Image size 512x512. CT image.
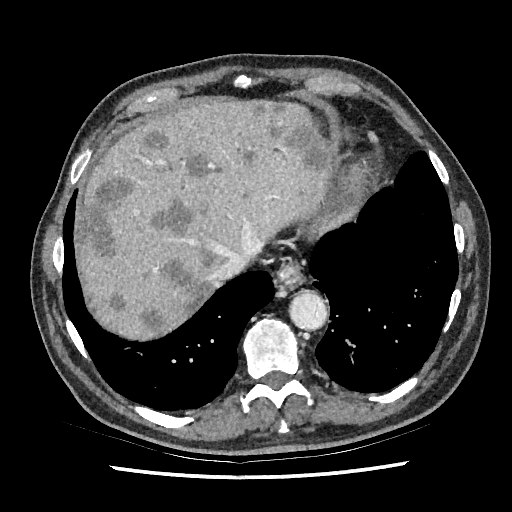
<segmentation partial="true">
  <focal_liver_lesion shown="15" total="16">x1=157, y1=259, x2=212, y2=315; x1=143, y1=130, x2=166, y2=150; x1=272, y1=103, x2=287, y2=114; x1=285, y1=119, x2=328, y2=169; x1=134, y1=221, x2=145, y2=232; x1=254, y1=103, x2=264, y2=115; x1=234, y1=143, x2=256, y2=167; x1=142, y1=307, x2=168, y2=335; x1=297, y1=189, x2=305, y2=196; x1=200, y1=248, x2=224, y2=267; x1=148, y1=199, x2=194, y2=237; x1=77, y1=174, x2=135, y2=257; x1=187, y1=150, x2=222, y2=177; x1=268, y1=126, x2=280, y2=138; x1=110, y1=294, x2=126, y2=311</focal_liver_lesion>
  <liver>x1=75, y1=102, x2=329, y2=339</liver>
</segmentation>